Brain. Slice index 96. 240x240.
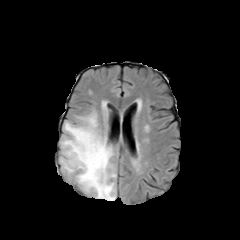
FLAIR MR.
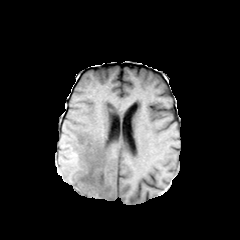
T1-weighted MR of the same slice.
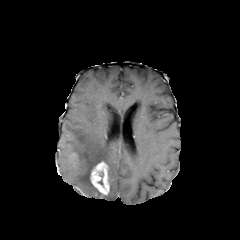
Post-contrast T1-weighted magnetic resonance.
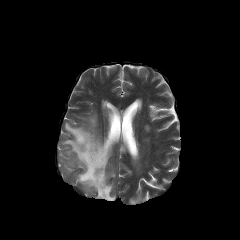
Same slice, T2-weighted MR.
enhancing_tumor:
  - l=90, t=161, r=109, b=195
edema:
  - l=59, t=112, r=116, b=200